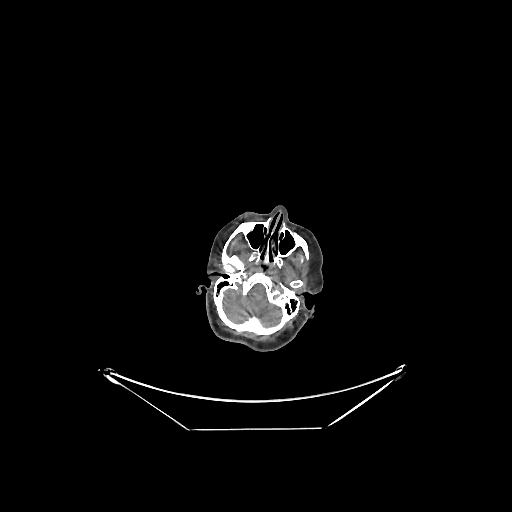
Computed tomography. Image size 512x512.

Brain = x1=222, y1=283, x2=282, y2=327.